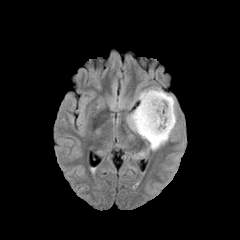
FLAIR MR image.
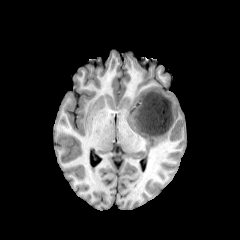
T1-weighted MRI of the same slice.
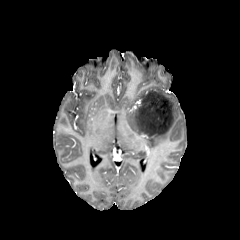
Post-contrast T1-weighted magnetic resonance of the same slice.
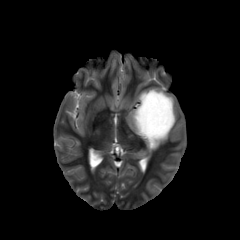
T2-weighted magnetic resonance of the same slice.
Annotated regions:
- non-enhancing tumor core: <box>134,90,173,139</box>
- edema: <box>127,106,141,137</box>, <box>112,85,178,150</box>